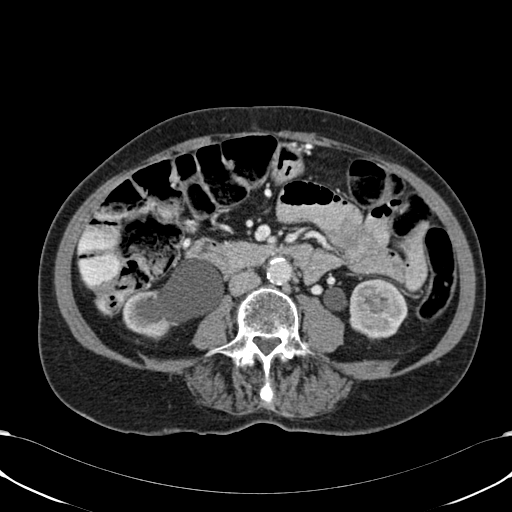
Abdomen | CT
Kidney — (left=350, top=280, right=406, bottom=337), (left=123, top=291, right=224, bottom=336).